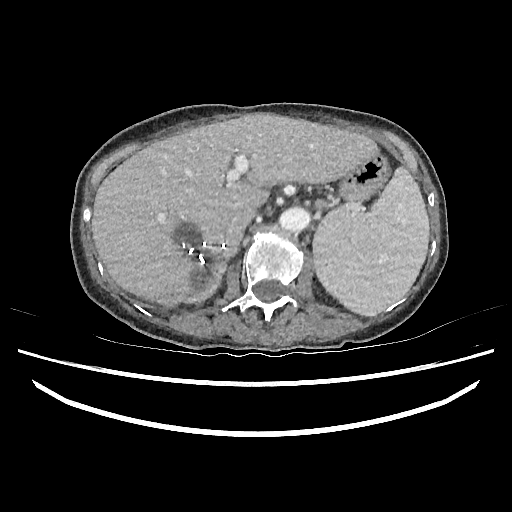

512x512 px. CT image.

{
  "focal_liver_lesion": [
    "l=189, t=265, r=211, b=296",
    "l=175, t=229, r=201, b=251"
  ],
  "liver": [
    "l=92, t=114, r=375, b=304"
  ]
}